Medial temporal lobe. Magnetic resonance. Slice 8 of 34.
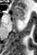 Anterior hippocampus: bounding box box=[13, 6, 25, 19].